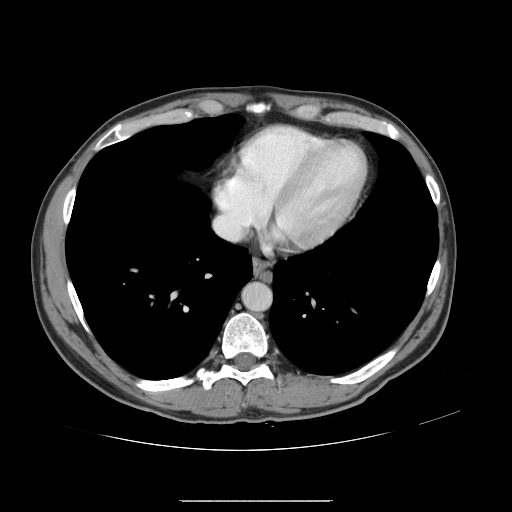

512x512. CT slice. Abdomen.
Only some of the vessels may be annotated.
Hepatic vessel — <box>219,221,234,235</box>.